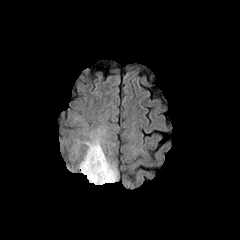
FLAIR MR.
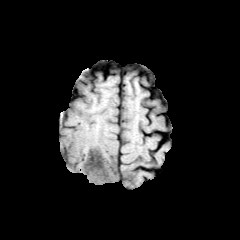
T1-weighted MR image of the same slice.
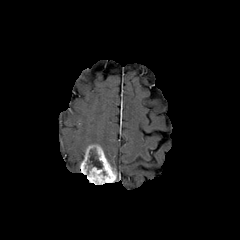
Post-contrast T1-weighted magnetic resonance.
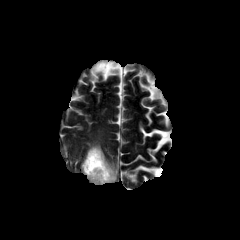
Same slice, T2-weighted MR image.
Image size 240x240
{"edema": ["71:124:119:180"], "enhancing_tumor": ["80:145:116:184"], "non-enhancing_tumor_core": ["86:150:102:168"]}